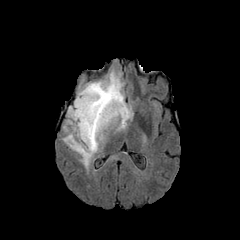
FLAIR MR image.
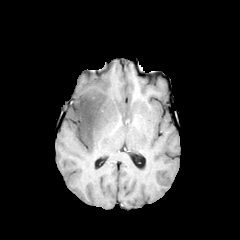
T1-weighted MR image.
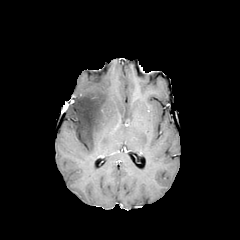
Post-contrast T1-weighted magnetic resonance.
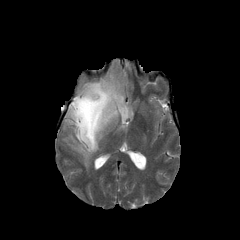
T2-weighted MR image of the same slice.
The non-enhancing tumor core appears at <bbox>67, 94, 105, 145</bbox>. The edema is at <bbox>63, 71, 133, 169</bbox>.